Image width 33 mm, 33x44 px, MRI 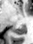 Posterior hippocampus = {"x1": 13, "y1": 25, "x2": 25, "y2": 35}.